Slice 43/97, Abdomen, CT scan slice

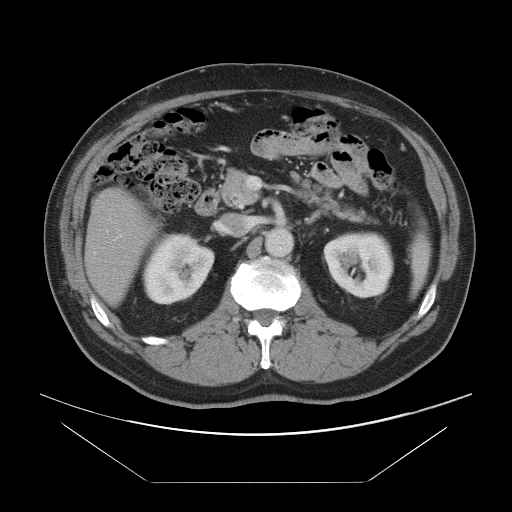
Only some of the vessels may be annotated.
hepatic vessel: bbox=[106, 231, 108, 232]; bbox=[118, 235, 121, 236]